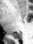 MRI, Hippocampus
{
  "posterior_hippocampus": [
    "region(14, 33, 21, 39)"
  ]
}